FLAIR MRI.
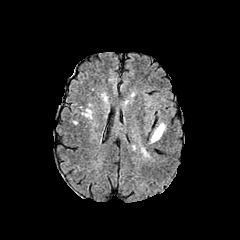
T1-weighted MR.
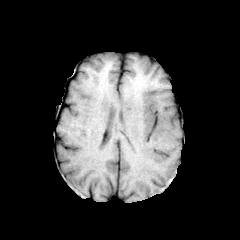
Post-contrast T1-weighted MRI.
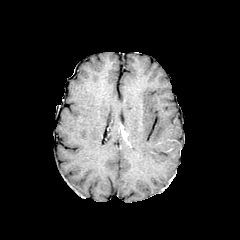
T2-weighted MR image.
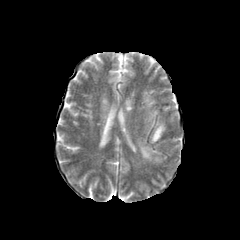
edema:
  - 138, 123, 165, 162
  - 131, 141, 137, 152